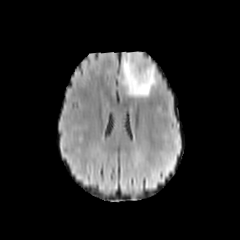
FLAIR magnetic resonance.
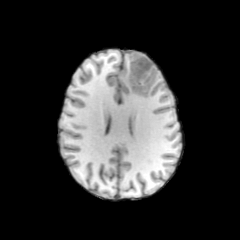
Same slice, T1-weighted MR.
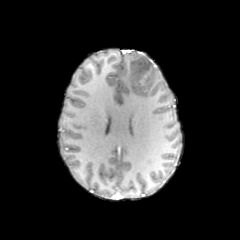
Same slice, post-contrast T1-weighted magnetic resonance.
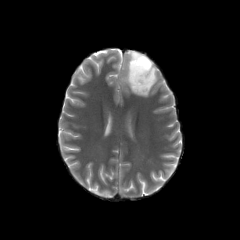
T2-weighted magnetic resonance of the same slice.
240x240 | Head
Non-enhancing tumor core = (x1=129, y1=53, x2=153, y2=95).
Edema = (x1=122, y1=52, x2=137, y2=94), (x1=145, y1=56, x2=156, y2=84).